Image width 495 mm | CT | Abdomen | Image size 512x512

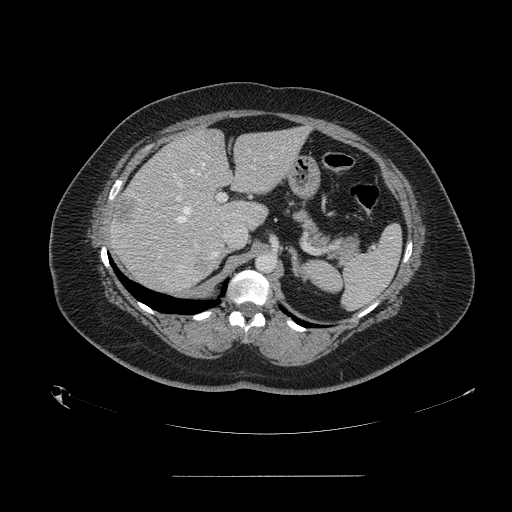 Annotated regions:
- spleen: 303 225 401 309